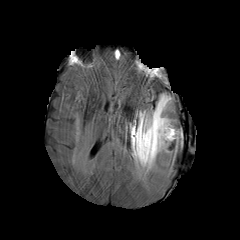
FLAIR MR image.
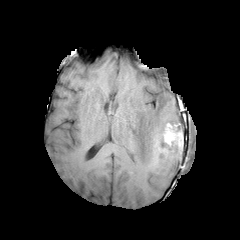
T1-weighted MR.
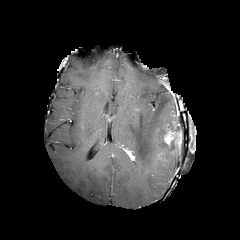
Same slice, post-contrast T1-weighted MR image.
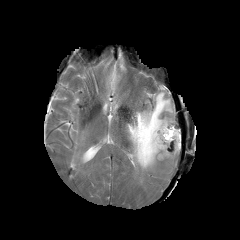
Same slice, T2-weighted MR.
Head.
Segmented structures:
• non-enhancing tumor core: (168, 132, 181, 147)
• enhancing tumor: (164, 128, 177, 143)
• edema: (127, 93, 181, 172)